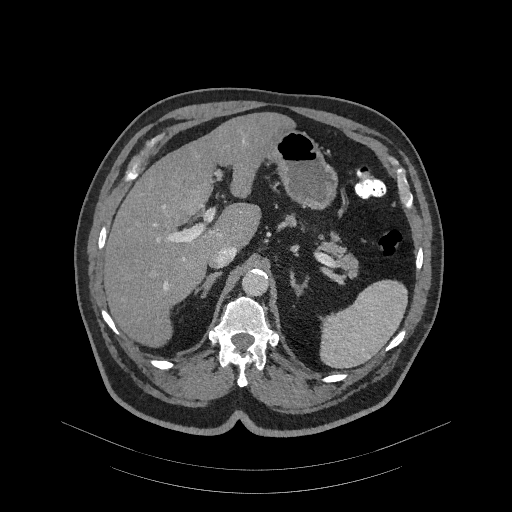 CT scan slice. Segmented structures:
- pancreas: rect(316, 234, 359, 276)